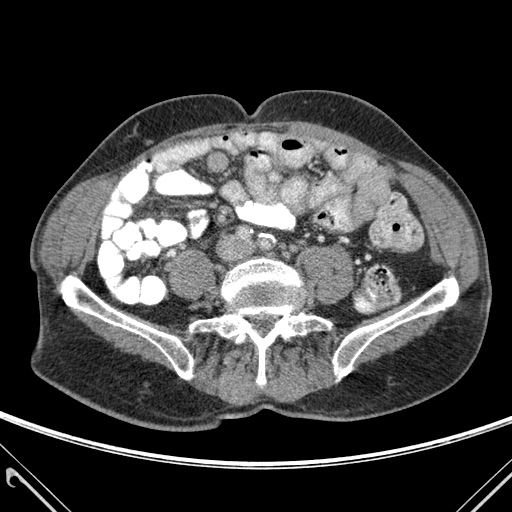 Computed tomography. 512x512. <segmentation>
  <bone>box(61, 276, 193, 379); box(189, 258, 331, 384); box(333, 278, 458, 379)</bone>
</segmentation>